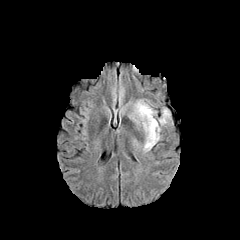
FLAIR magnetic resonance.
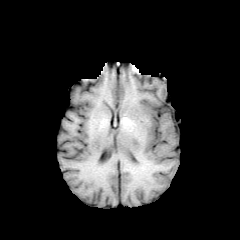
T1-weighted MRI.
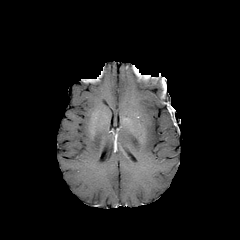
Post-contrast T1-weighted MR.
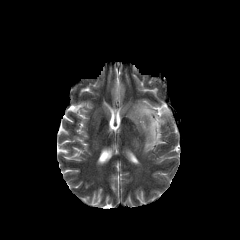
T2-weighted MRI.
Edema at x1=128 y1=99 x2=161 y2=153, x1=158 y1=107 x2=171 y2=126.